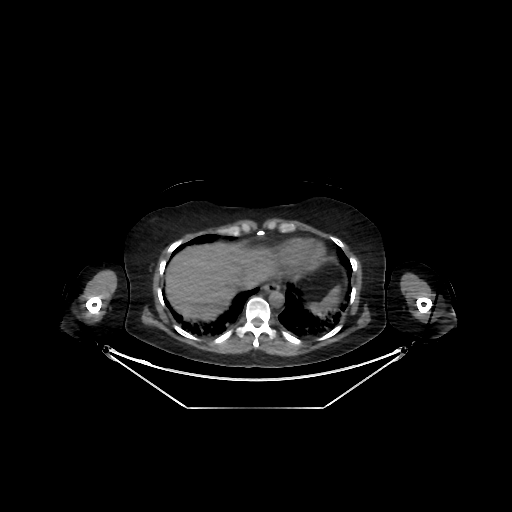
CT slice | Liver
Liver — <box>165,242,298,319</box>.